Field of view 240 mm wide, 1.00 mm slice spacing | Head
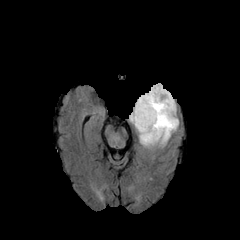
FLAIR MR image.
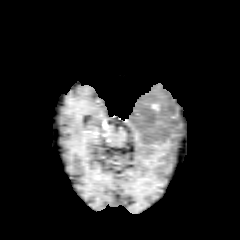
T1-weighted MR image.
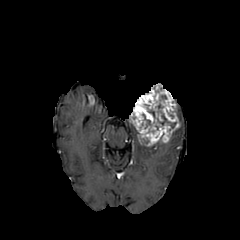
Post-contrast T1-weighted magnetic resonance.
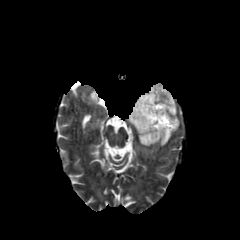
T2-weighted MRI of the same slice.
<segmentation>
  <enhancing_tumor>129, 85, 178, 145</enhancing_tumor>
  <edema>135, 128, 168, 150</edema>
  <non-enhancing_tumor_core>145, 95, 175, 127</non-enhancing_tumor_core>
</segmentation>